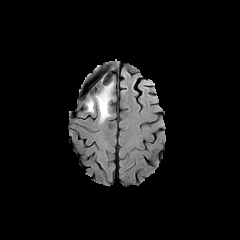
FLAIR MRI.
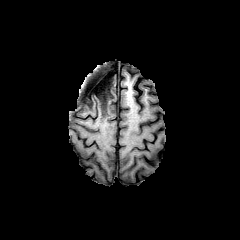
Same slice, T1-weighted MR image.
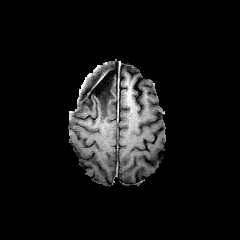
Post-contrast T1-weighted MR.
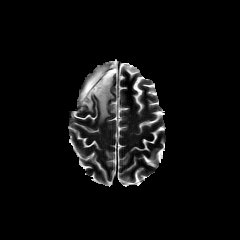
T2-weighted MR.
The edema is at [84,82,115,118]. 2 non-enhancing tumor core regions are bounded by [96,108,105,123], [82,82,109,105].